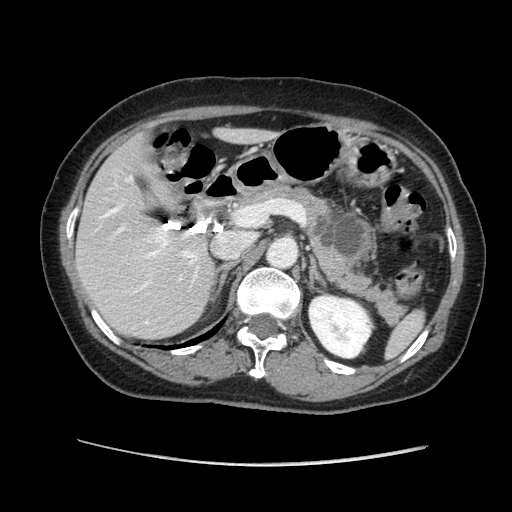
Image size 512x512 | CT slice

Pancreatic tumor at left=315, top=208, right=364, bottom=259.
Pancreas at left=230, top=182, right=407, bottom=326.